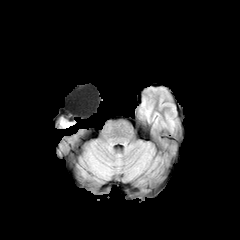
FLAIR MRI.
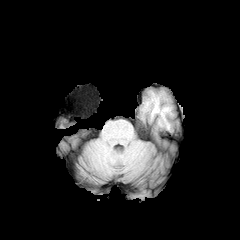
Same slice, T1-weighted MRI.
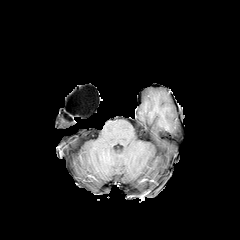
Post-contrast T1-weighted magnetic resonance.
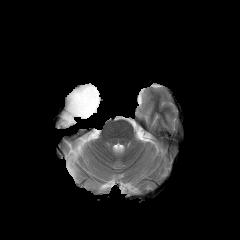
T2-weighted magnetic resonance.
Edema: bounding box [x1=59, y1=118, x2=73, y2=127].